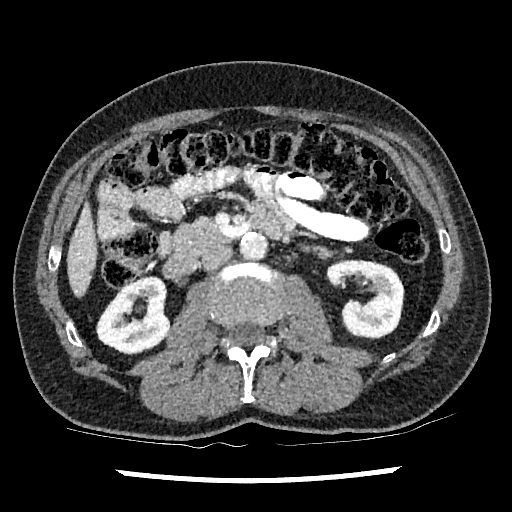

CT scan slice
Liver — x1=67, y1=209, x2=97, y2=296.
Kidney — x1=328, y1=261, x2=402, y2=336; x1=97, y1=278, x2=168, y2=352.